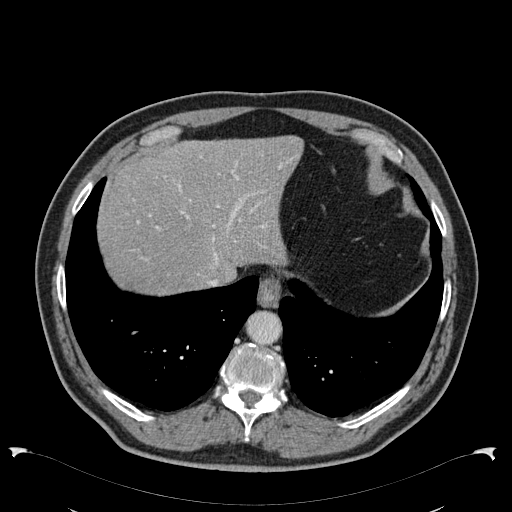
CT scan slice
The liver is at x1=98, y1=137, x2=303, y2=293.